Slice 129 of 244, CT slice, Abdomen, Image width 409 mm

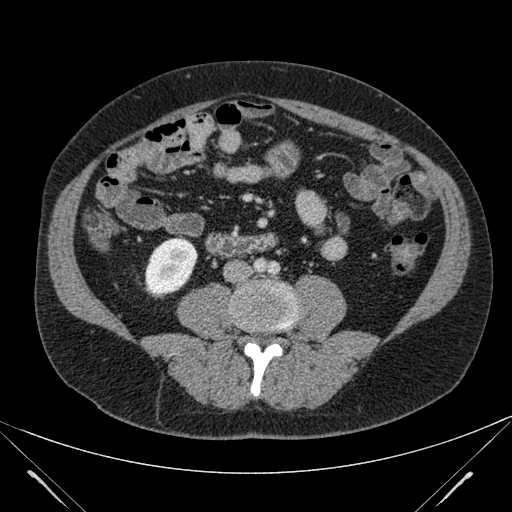
Kidney: bounding box l=146, t=239, r=196, b=294.